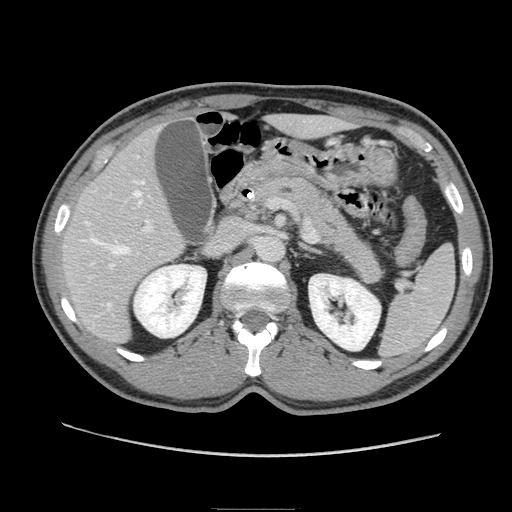
Abdomen | Computed tomography
Pancreas: [258, 176, 383, 285].